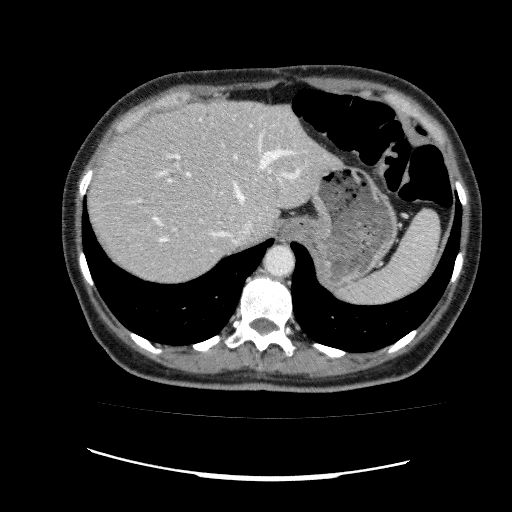

CT
<segmentation>
  <liver>88:99:342:283</liver>
</segmentation>